512x512 px | Abdomen | CT 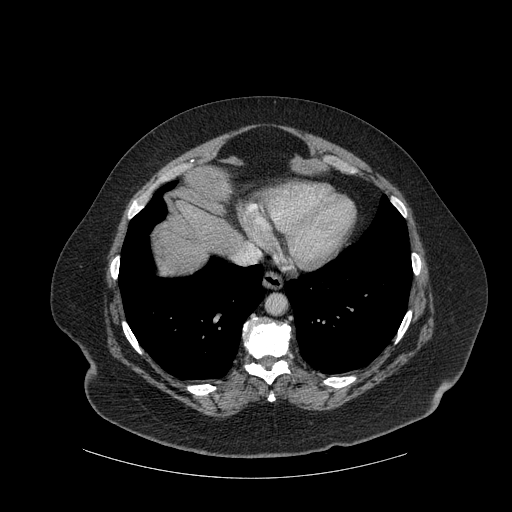
lung:
  - bbox=[118, 181, 263, 379]
  - bbox=[285, 195, 412, 373]
bone:
  - bbox=[128, 201, 142, 218]
  - bbox=[392, 197, 406, 216]
  - bbox=[324, 377, 355, 387]
  - bbox=[188, 384, 215, 395]
  - bbox=[110, 256, 119, 278]
  - bbox=[412, 253, 420, 274]
  - bbox=[245, 360, 289, 383]
  - bbox=[123, 322, 140, 353]
  - bbox=[396, 311, 411, 342]
  - bbox=[243, 318, 290, 358]
liver:
  - bbox=[156, 201, 241, 274]